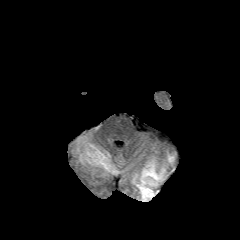
FLAIR MR image.
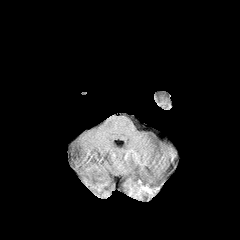
T1-weighted MRI.
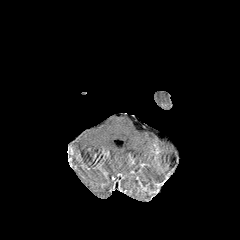
Post-contrast T1-weighted magnetic resonance of the same slice.
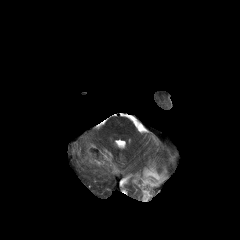
T2-weighted MRI.
Brain, 240x240
<segmentation>
  <edema>(x1=137, y1=155, x2=167, y2=201)</edema>
</segmentation>